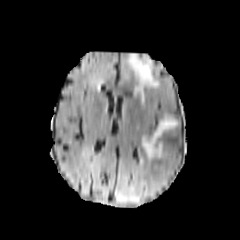
FLAIR MR.
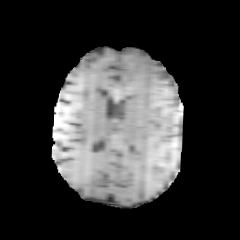
T1-weighted MR.
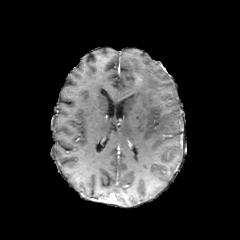
Same slice, post-contrast T1-weighted magnetic resonance.
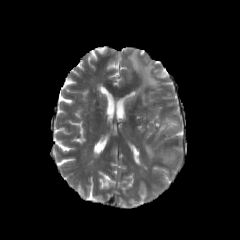
T2-weighted magnetic resonance.
Annotated regions:
• edema: 141:116:178:158, 127:51:161:104